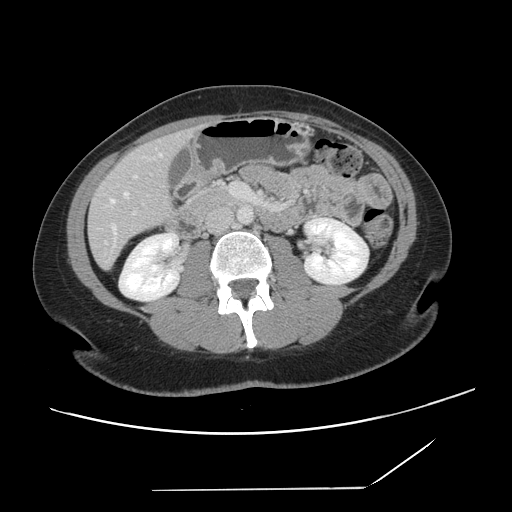

CT

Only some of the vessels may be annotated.
7 hepatic vessel regions appear at (x1=159, y1=154, x2=161, y2=156), (x1=110, y1=199, x2=114, y2=204), (x1=125, y1=192, x2=128, y2=197), (x1=111, y1=224, x2=116, y2=245), (x1=132, y1=212, x2=134, y2=213), (x1=105, y1=241, x2=106, y2=243), (x1=133, y1=175, x2=136, y2=178).